Image size 240x240
FLAIR MR image.
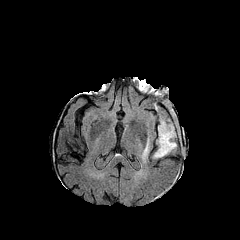
T1-weighted MR image.
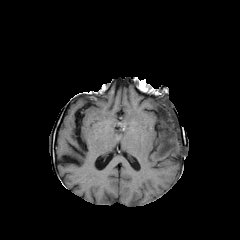
Post-contrast T1-weighted MRI.
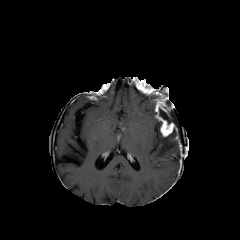
T2-weighted MR image.
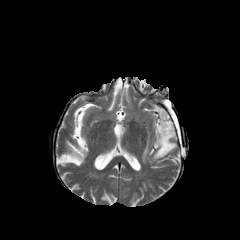
3 non-enhancing tumor core regions are located at (157,87,167,97), (155,111,177,141), (157,102,176,125). The enhancing tumor is bounded by (155,95,177,136). The edema is bounded by (141,130,177,163).